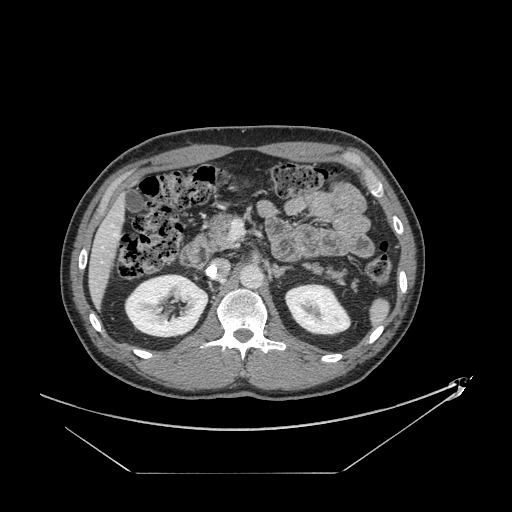
Computed tomography, Abdomen
Pancreas: x1=306 y1=264 x2=347 y2=281, x1=204 y1=213 x2=236 y2=252.